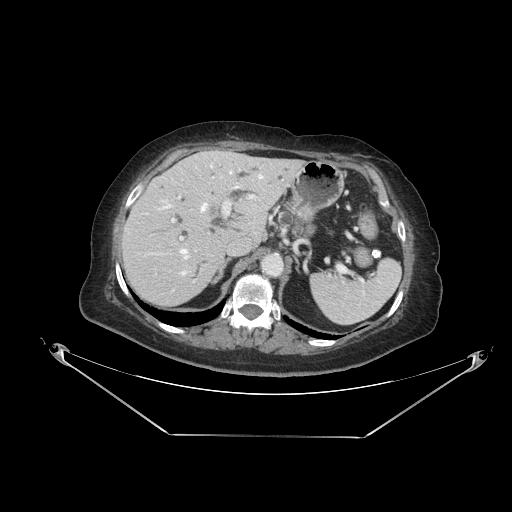
512x512; CT slice

The pancreas is bounded by region(279, 211, 304, 236).